CT slice 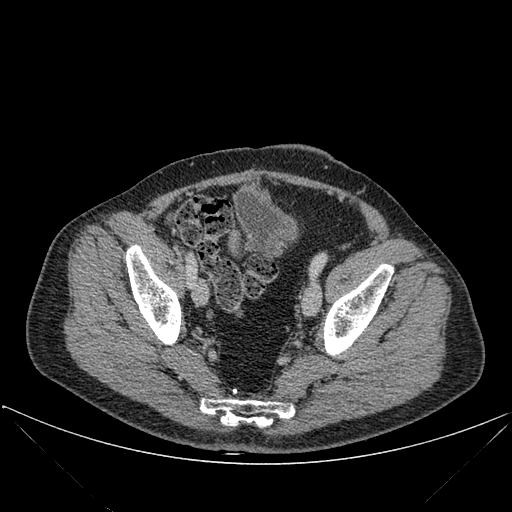

Annotated regions:
- bone: 126, 245, 180, 344; 324, 264, 393, 355; 200, 399, 294, 427